Computed tomography

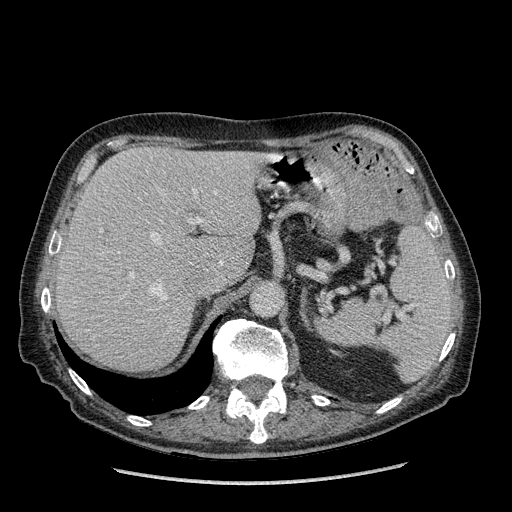 Liver — rect(57, 147, 261, 371).